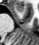

MRI
anterior_hippocampus:
  - [x1=14, y1=5, x2=23, y2=11]